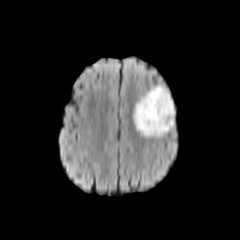
FLAIR MR image.
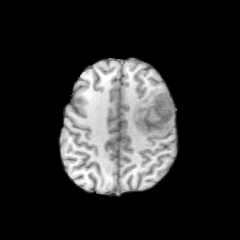
T1-weighted MRI.
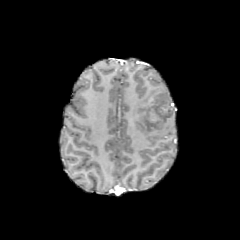
Post-contrast T1-weighted magnetic resonance.
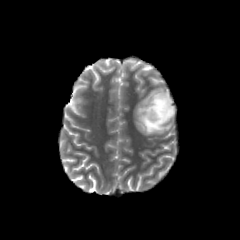
Same slice, T2-weighted MRI.
{
  "edema": [
    "[132,83,175,137]"
  ],
  "non-enhancing_tumor_core": [
    "[139,91,173,131]"
  ]
}